Hippocampus | Magnetic resonance | Slice 8/36 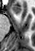 anterior hippocampus: {"x1": 10, "y1": 6, "x2": 21, "y2": 14}